Field of view 240 mm wide, 1.00 mm slice spacing
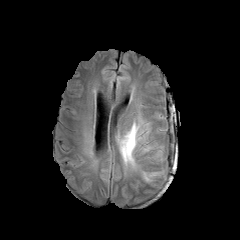
FLAIR magnetic resonance.
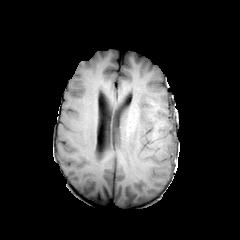
T1-weighted MRI.
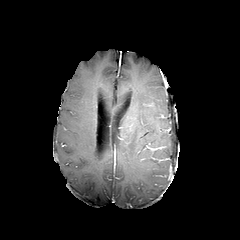
Post-contrast T1-weighted magnetic resonance.
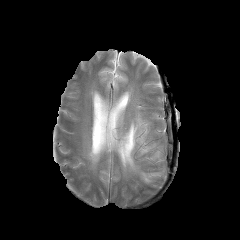
Same slice, T2-weighted MR.
{"edema": ["118, 117, 164, 181"]}